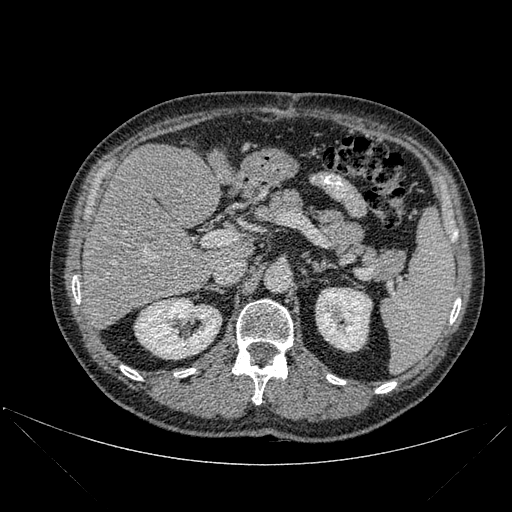 CT image

{"bone": ["bbox=[174, 368, 195, 377]", "bbox=[450, 298, 460, 323]", "bbox=[327, 375, 345, 384]", "bbox=[375, 382, 396, 393]", "bbox=[120, 365, 142, 380]", "bbox=[72, 276, 80, 303]", "bbox=[232, 299, 293, 404]"], "kidney": ["bbox=[135, 298, 221, 359]", "bbox=[316, 288, 371, 351]"], "liver": ["bbox=[81, 144, 221, 329]", "bbox=[215, 153, 233, 184]"]}